Slice 30/52. CT scan slice. Liver.
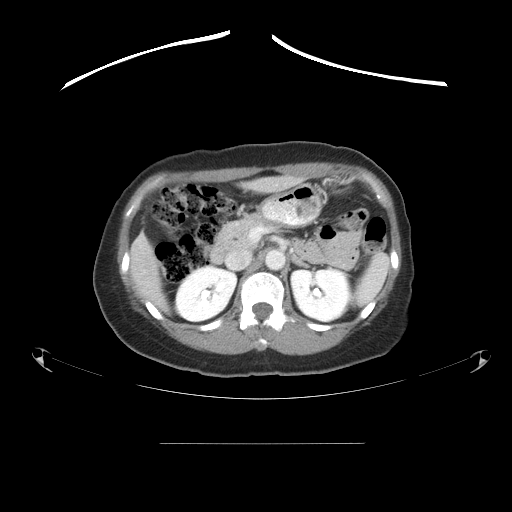

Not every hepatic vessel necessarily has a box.
hepatic_vessel:
  - box=[250, 229, 260, 239]
  - box=[226, 250, 249, 269]